Liver; Slice 272 of 343; Computed tomography
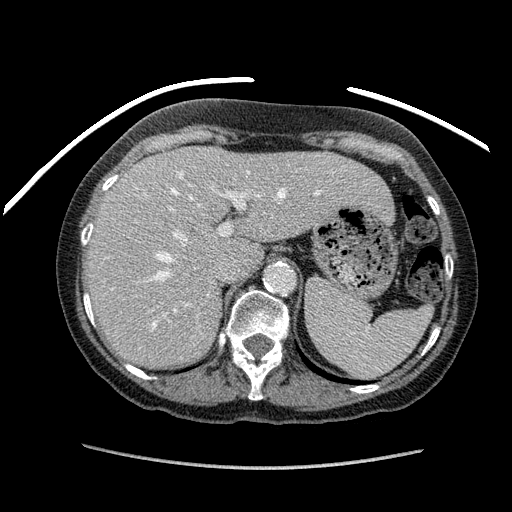 <segmentation>
  <liver>bbox=[85, 146, 393, 367]</liver>
</segmentation>